Brain. Slice 82 of 155. Field of view 240 mm wide, 1.00 mm slice spacing.
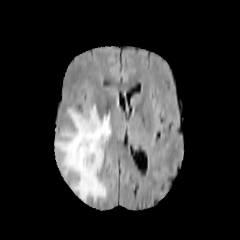
FLAIR MR.
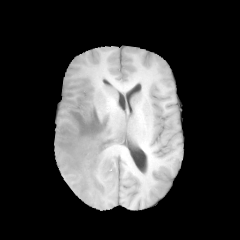
T1-weighted MRI of the same slice.
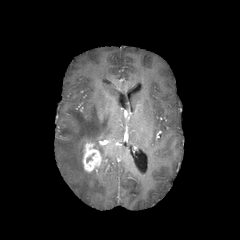
Post-contrast T1-weighted MRI.
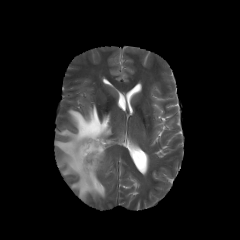
T2-weighted MR image.
enhancing tumor: 82,143,101,171 | edema: 55,105,111,201